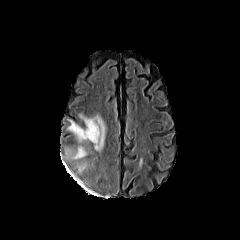
FLAIR MRI.
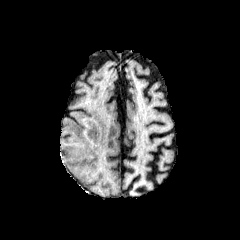
T1-weighted MRI.
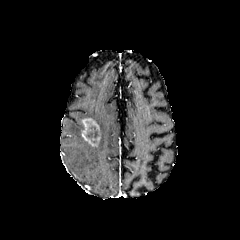
Same slice, post-contrast T1-weighted MRI.
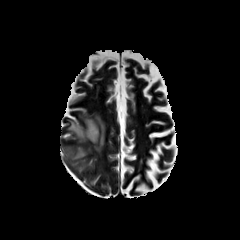
Same slice, T2-weighted magnetic resonance.
Non-enhancing tumor core: 88,126,98,137.
Enhancing tumor: 80,117,101,147.
Edema: 67,118,90,159; 90,113,106,152.